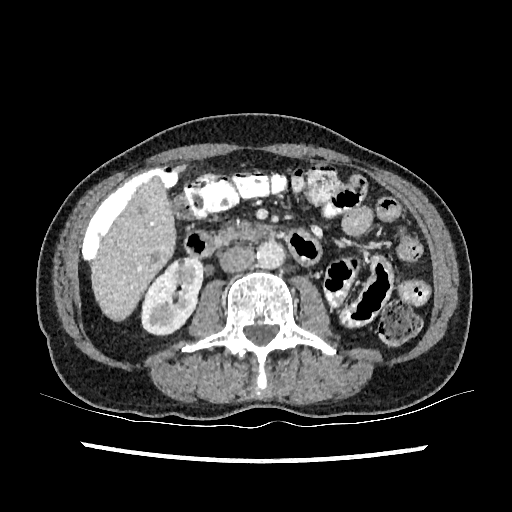

CT; Liver
kidney: [x1=142, y1=259, x2=202, y2=334] | focal liver lesion: [x1=150, y1=252, x2=158, y2=262] | liver: [x1=92, y1=176, x2=174, y2=319], [x1=173, y1=164, x2=187, y2=172]